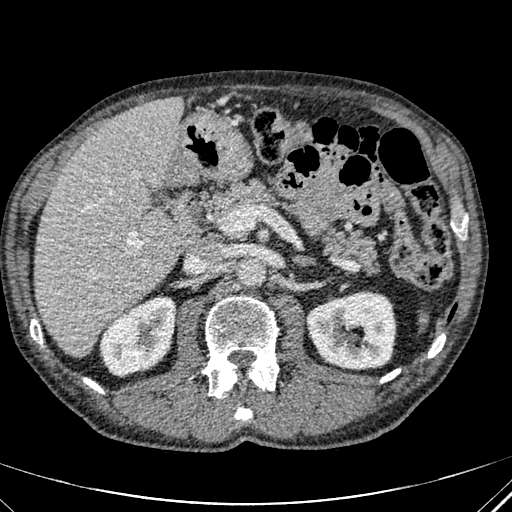
Liver | CT scan slice
Liver: bounding box l=35, t=97, r=198, b=356.
Kidney: bounding box l=101, t=298, r=174, b=374; l=308, t=293, r=394, b=368.